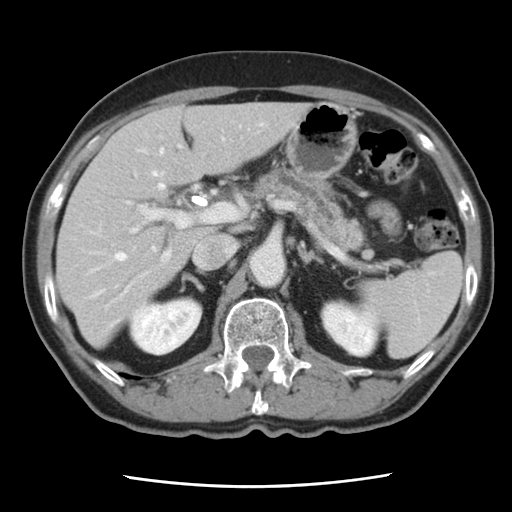 CT image. 512x512 px.

Segmented structures:
- pancreas: rect(253, 169, 365, 250)